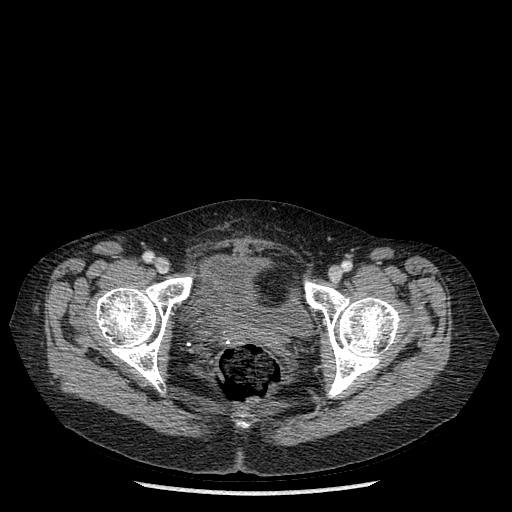

Lower abdomen. CT slice.

Bone: (left=304, top=280, right=402, bottom=397), (left=92, top=276, right=192, bottom=391).
Urinary bladder: (left=190, top=254, right=302, bottom=343).